240x240 | Field of view 240x240 mm | Slice 114/155
FLAIR MR image.
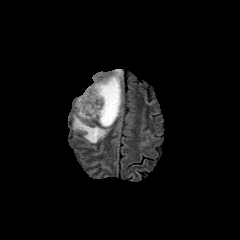
T1-weighted magnetic resonance.
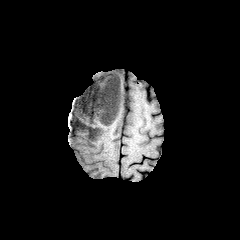
Post-contrast T1-weighted magnetic resonance.
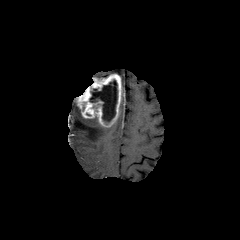
T2-weighted MR.
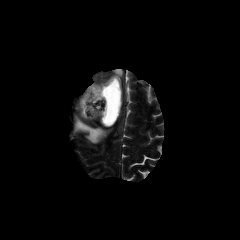
{
  "enhancing_tumor": [
    "rect(76, 73, 122, 127)"
  ],
  "edema": [
    "rect(112, 69, 123, 81)",
    "rect(73, 103, 109, 143)"
  ],
  "non-enhancing_tumor_core": [
    "rect(90, 80, 117, 122)"
  ]
}